Image width 394 mm; Slice 26 of 46; CT

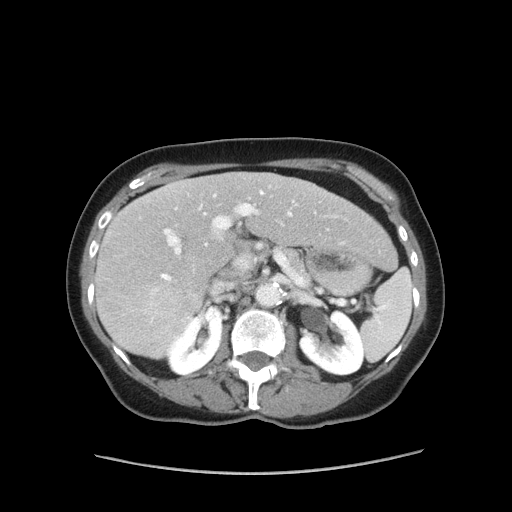
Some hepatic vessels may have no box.
[15/17] hepatic vessel: bbox=[210, 196, 260, 240]; bbox=[199, 206, 201, 209]; bbox=[274, 248, 292, 270]; bbox=[162, 274, 169, 279]; bbox=[330, 215, 336, 217]; bbox=[203, 240, 208, 247]; bbox=[212, 191, 217, 198]; bbox=[257, 243, 261, 247]; bbox=[286, 199, 296, 217]; bbox=[235, 254, 256, 270]; bbox=[260, 191, 262, 193]; bbox=[163, 227, 181, 257]; bbox=[341, 242, 344, 244]; bbox=[175, 207, 176, 209]; bbox=[191, 264, 195, 273] | liver tumor: bbox=[145, 278, 202, 331]